Image size 240x240. Field of view 240x240 mm.
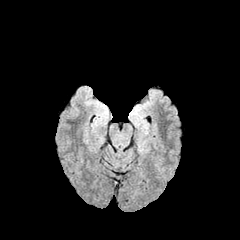
FLAIR MRI.
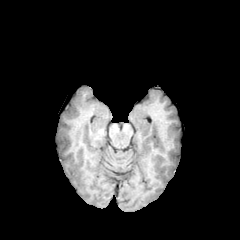
T1-weighted magnetic resonance of the same slice.
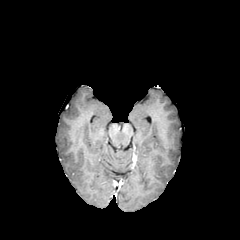
Post-contrast T1-weighted MR.
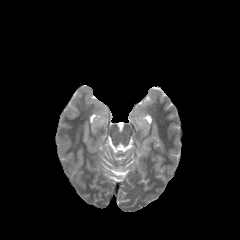
T2-weighted MRI.
Edema — [x1=130, y1=110, x2=145, y2=131], [x1=95, y1=108, x2=107, y2=131].